Liver. Slice 102/131. CT scan slice. 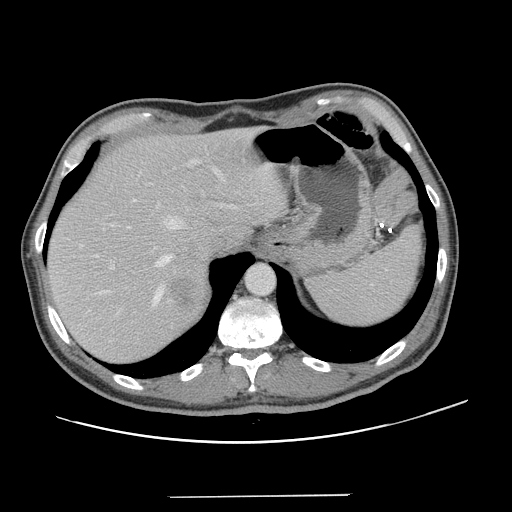
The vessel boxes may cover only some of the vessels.
Liver tumor at [171, 278, 197, 311].
Hepatic vessel at [127, 226, 129, 228], [94, 254, 98, 257], [80, 244, 82, 246], [187, 160, 196, 166], [153, 288, 162, 305], [168, 299, 170, 302], [132, 199, 136, 201], [96, 291, 108, 293], [166, 216, 181, 228], [110, 263, 114, 269], [117, 311, 119, 313], [157, 204, 159, 206], [156, 255, 170, 266], [154, 247, 156, 249], [219, 204, 234, 207].